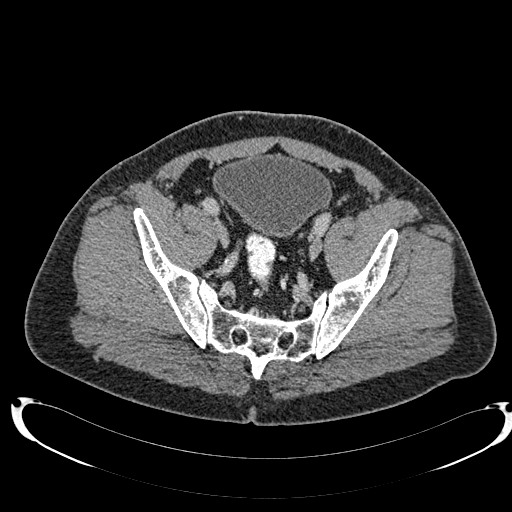

Lower abdomen, CT scan slice
Urinary bladder at 214 153 331 237.